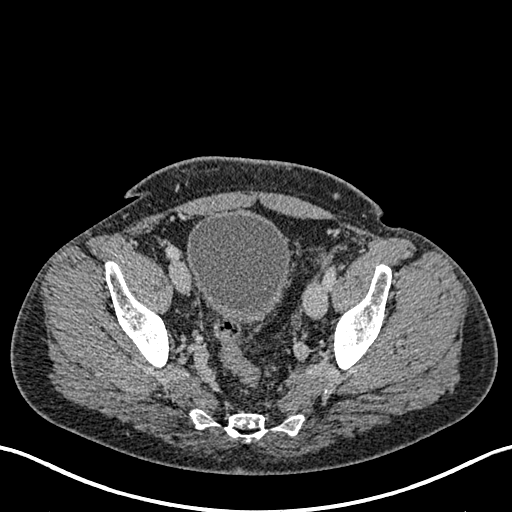

Image size 512x512, CT slice, Lower abdomen
Urinary bladder: bounding box 186, 212, 291, 322.